240x240, Head
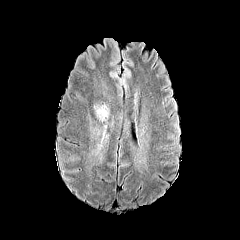
FLAIR MRI.
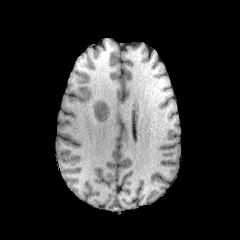
T1-weighted magnetic resonance.
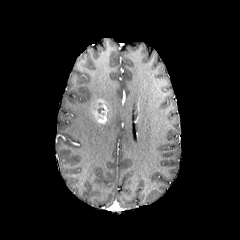
Post-contrast T1-weighted magnetic resonance.
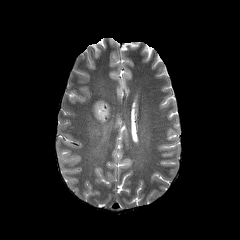
Same slice, T2-weighted magnetic resonance.
Annotated regions:
- non-enhancing tumor core: {"x1": 97, "y1": 102, "x2": 104, "y2": 115}
- enhancing tumor: {"x1": 92, "y1": 99, "x2": 108, "y2": 124}